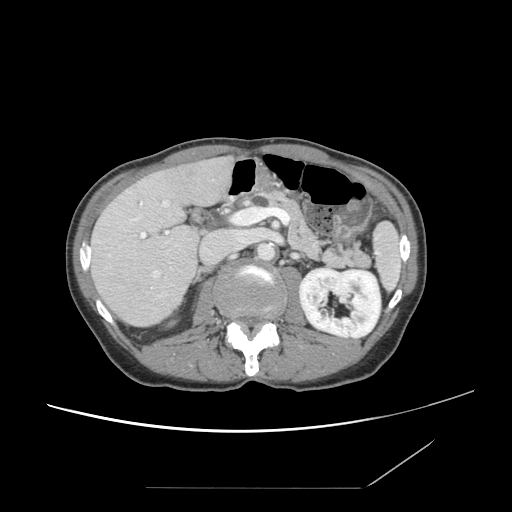

CT
<segmentation>
  <pancreas>[x1=236, y1=190, x2=370, y2=269]</pancreas>
  <pancreatic_tumor>[x1=252, y1=195, x2=268, y2=207]</pancreatic_tumor>
</segmentation>